240x240 px, Field of view 240 mm wide, 1.00 mm slice spacing
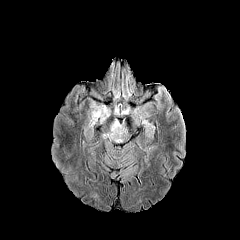
FLAIR MRI.
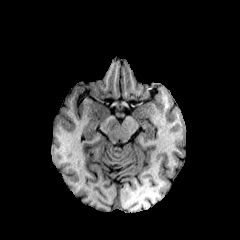
T1-weighted magnetic resonance.
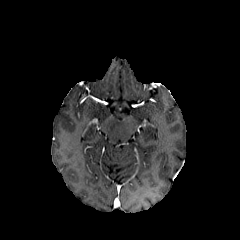
Same slice, post-contrast T1-weighted MR.
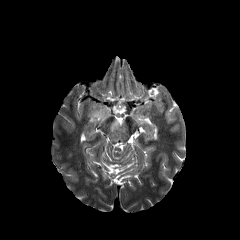
Same slice, T2-weighted MR.
Edema at (x1=91, y1=103, x2=107, y2=118).